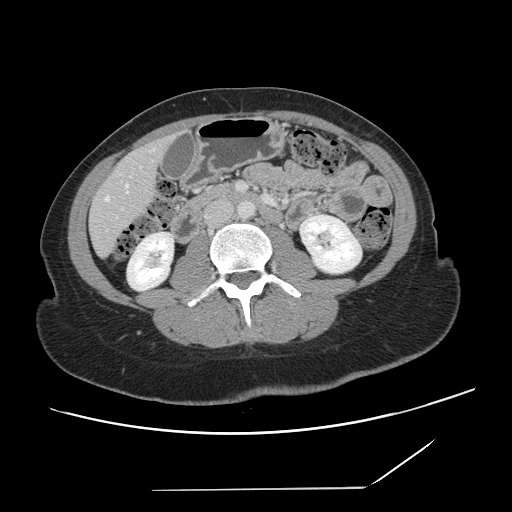
CT image, Liver
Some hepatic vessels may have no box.
3 hepatic vessel regions are bounded by left=151, top=150, right=153, bottom=151; left=105, top=197, right=108, bottom=200; left=126, top=184, right=128, bottom=193.